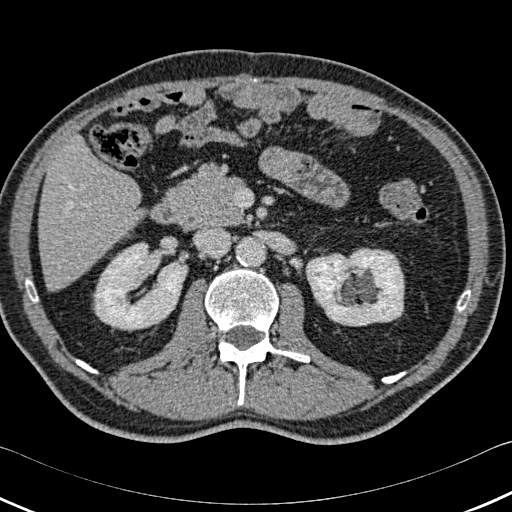

CT. Image size 512x512. Liver: [39, 138, 143, 290].
Kidney: [95, 243, 186, 329], [307, 249, 403, 325].
Bone: [382, 372, 404, 382], [76, 360, 96, 372], [457, 290, 470, 310], [26, 280, 37, 301], [205, 269, 309, 405].